Field of view 34 mm wide, 1.00 mm slice spacing, Slice index 12, MR image, Medial temporal lobe

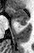

The posterior hippocampus is at region(21, 24, 26, 25). The anterior hippocampus is located at region(7, 7, 28, 23).